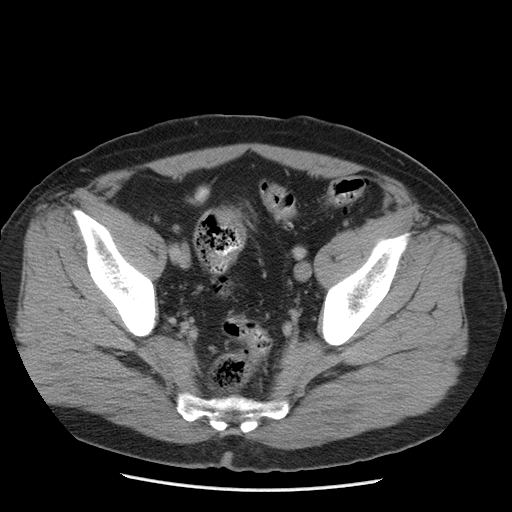

Computed tomography. 512x512.

Colon tumor — [210,249,239,267], [215,206,244,237].